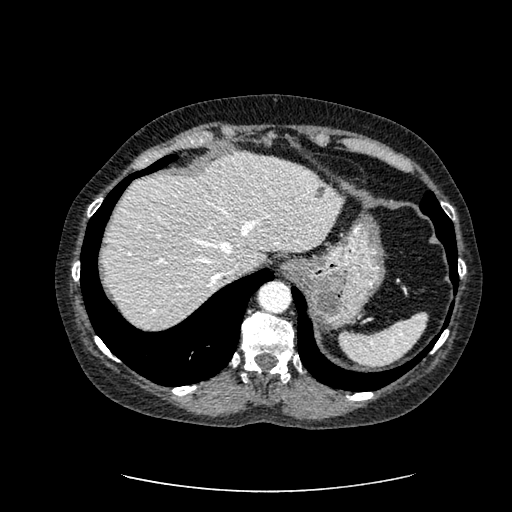

Computed tomography
Liver: l=103, t=152, r=340, b=328.
Focal liver lesion: l=315, t=185, r=325, b=197.